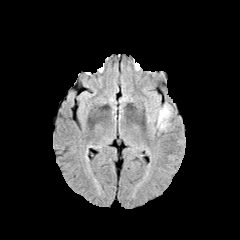
FLAIR MR.
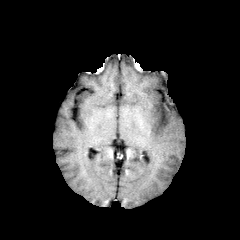
T1-weighted MRI of the same slice.
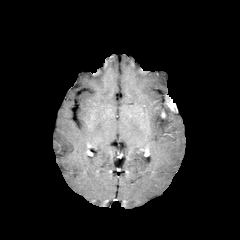
Same slice, post-contrast T1-weighted MR image.
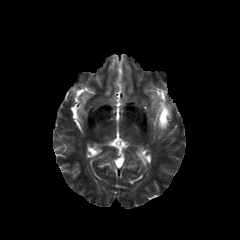
T2-weighted MRI.
Enhancing tumor = <box>165,99,175,110</box>.
Edema = <box>156,106,171,130</box>.